FLAIR MR image.
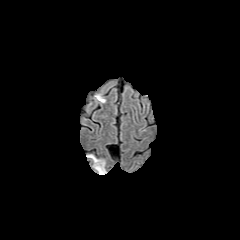
T1-weighted magnetic resonance.
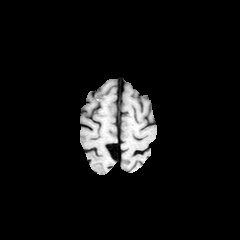
Post-contrast T1-weighted magnetic resonance.
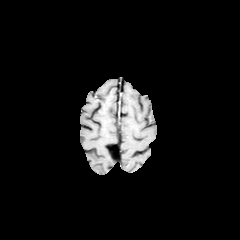
T2-weighted MR.
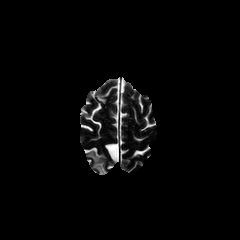
240x240
Edema: bounding box <bbox>88, 154, 105, 173</bbox>.